Image size 512x512. CT scan slice. Slice 407/856.
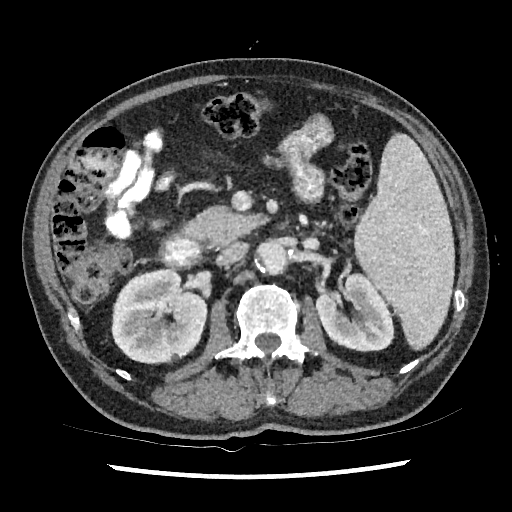
- kidney: 112,269,206,363; 316,274,393,350; 339,263,350,282